FLAIR magnetic resonance.
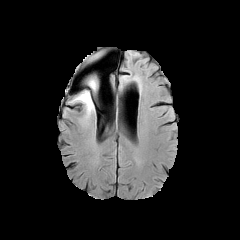
T1-weighted MRI.
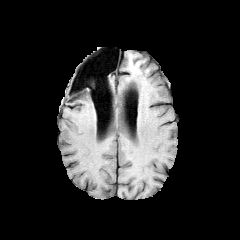
Post-contrast T1-weighted magnetic resonance.
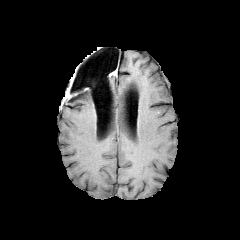
T2-weighted MR.
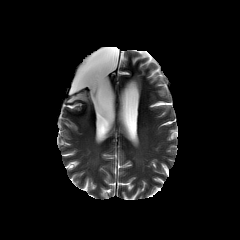
Head
The non-enhancing tumor core is located at [88, 79, 97, 92]. The edema appears at [68, 88, 95, 118].